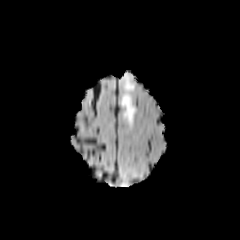
FLAIR MRI.
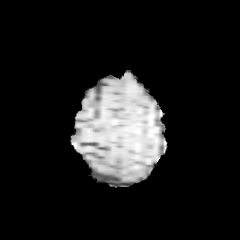
T1-weighted MRI.
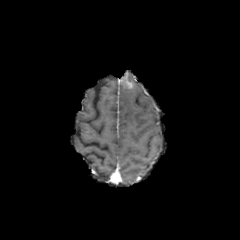
Post-contrast T1-weighted MR image of the same slice.
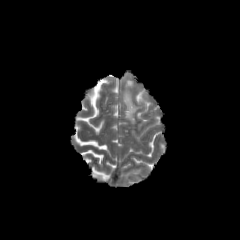
Same slice, T2-weighted magnetic resonance.
Edema — left=122, top=89, right=138, bottom=125.
Enhancing tumor — left=121, top=73, right=133, bottom=88.